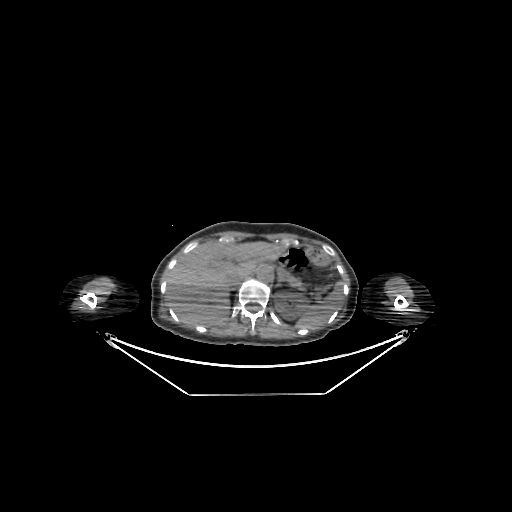

CT scan slice. Image size 512x512. Liver.

Kidney = <box>274,291,312,319</box>.
Liver = <box>163,241,282,327</box>.